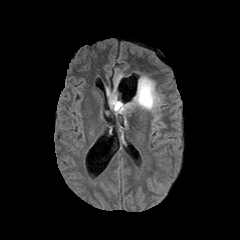
FLAIR magnetic resonance.
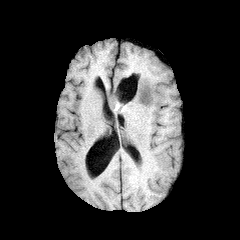
T1-weighted magnetic resonance.
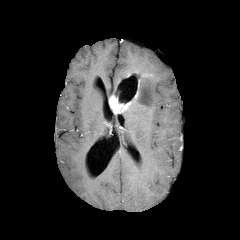
Post-contrast T1-weighted MR image.
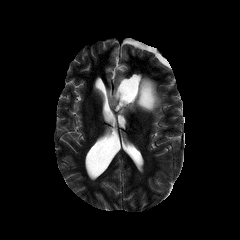
Same slice, T2-weighted MR image.
Brain; Image size 240x240
* enhancing tumor: bbox(109, 94, 131, 113)
* non-enhancing tumor core: bbox(137, 97, 148, 106)
* edema: bbox(106, 68, 164, 117)